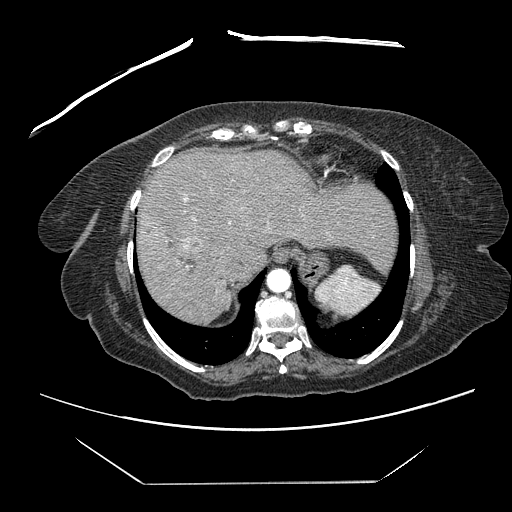

CT
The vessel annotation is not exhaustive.
liver_tumor:
  - [181, 238, 199, 258]
hepatic_vessel:
  - [184, 199, 186, 200]